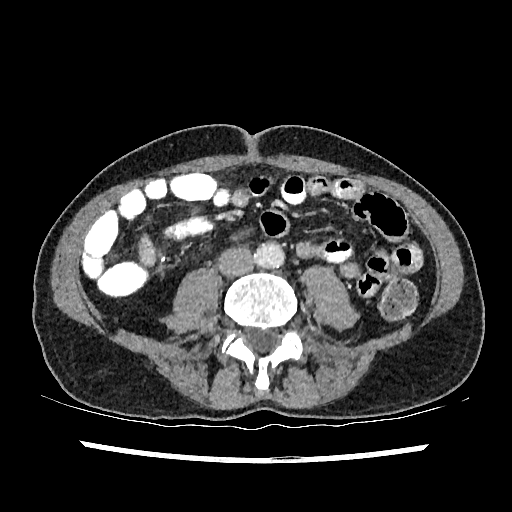

512x512. CT image. liver:
  - [139,236,154,263]